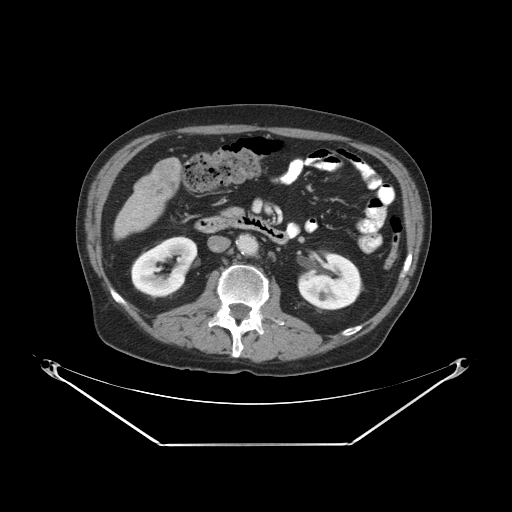 CT slice.

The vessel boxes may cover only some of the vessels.
Liver tumor: bounding box (left=135, top=159, right=180, bottom=201).